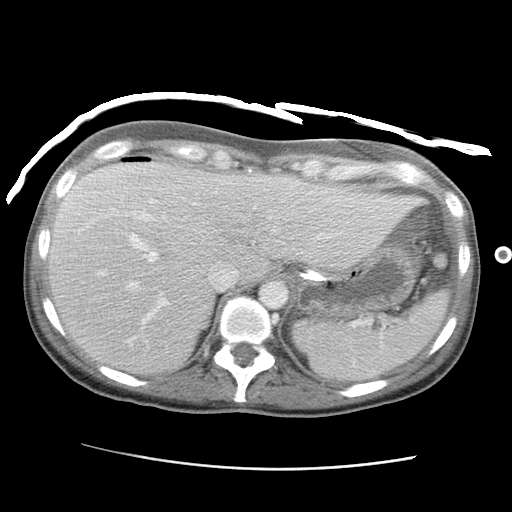
512x512 px; CT
<segmentation>
  <liver>(47,161,428,374)</liver>
</segmentation>